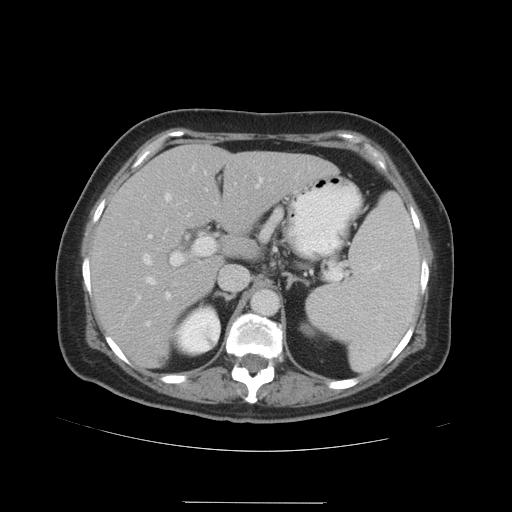 Computed tomography, 512x512 px, Abdomen
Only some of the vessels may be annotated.
Hepatic vessel: 256:177:262:186, 144:255:151:264, 165:194:170:200, 147:277:154:284, 186:234:189:238, 134:294:140:305, 193:233:214:255, 170:252:183:265, 148:235:151:237, 166:292:170:298, 214:201:218:205, 188:213:190:215, 173:283:175:284, 146:322:149:325.